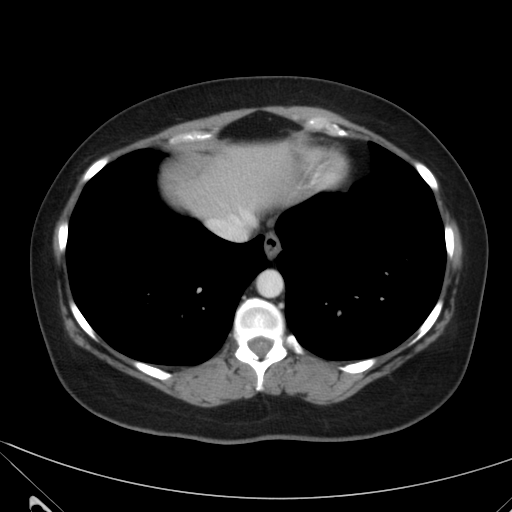

Liver; CT scan slice

Segmented structures:
* liver: x1=173 y1=142 x2=305 y2=229